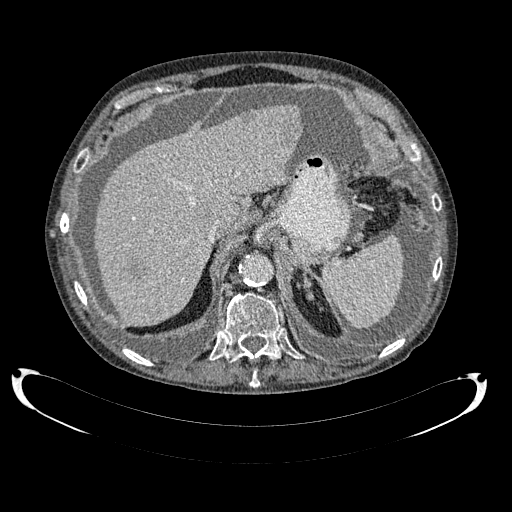
CT slice | 512x512

{
  "liver": [
    "94,103,301,325"
  ],
  "focal_liver_lesion": [
    "147,311,157,317",
    "126,259,145,277",
    "283,120,298,142"
  ]
}